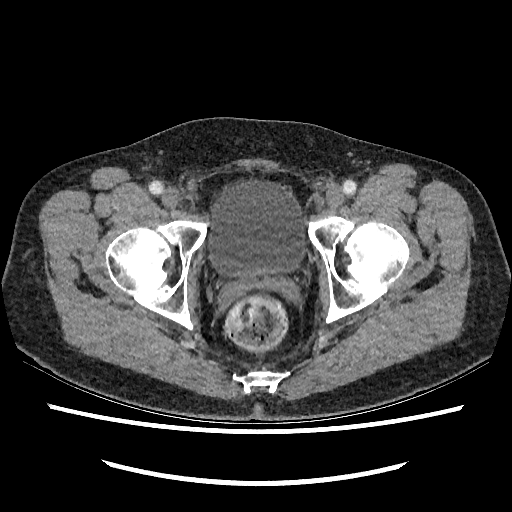 Pelvis, CT image
Urinary bladder at left=207, top=177, right=309, bottom=278.